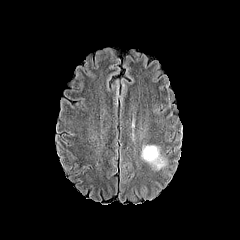
FLAIR MR image.
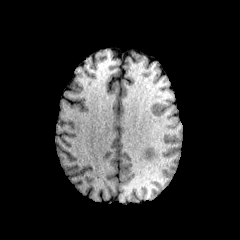
T1-weighted MRI of the same slice.
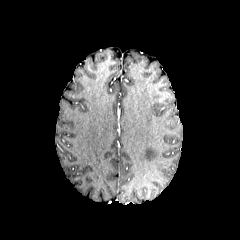
Post-contrast T1-weighted magnetic resonance of the same slice.
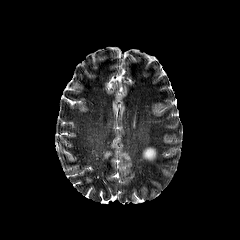
Same slice, T2-weighted MR image.
Brain. 240x240 px.
Segmented structures:
- edema: <box>142,147,164,168</box>